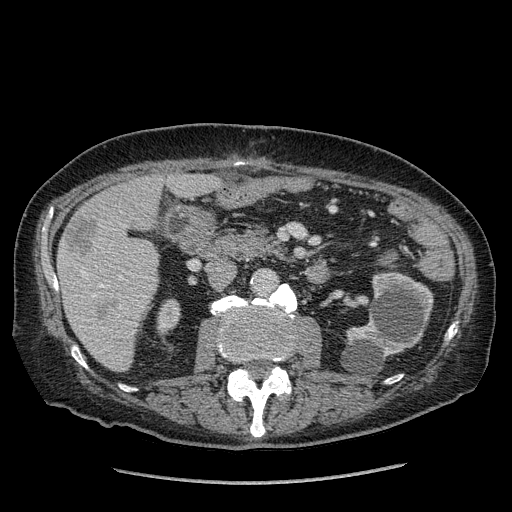
Image size 512x512; Abdomen; CT slice

<segmentation>
  <liver>168:174:220:198, 58:175:165:371</liver>
  <liver_lesion>68:217:97:252, 97:300:113:318</liver_lesion>
  <kidney>372:272:433:321, 158:300:179:332, 346:318:422:356</kidney>
</segmentation>